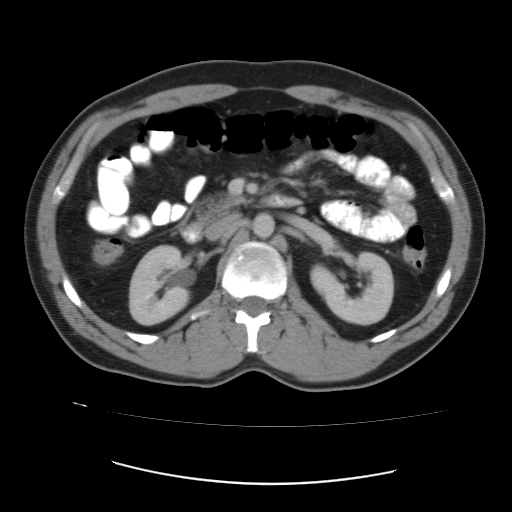

512x512 | CT

<segmentation>
  <colon_tumor>left=402, top=246, right=426, bottom=263</colon_tumor>
</segmentation>